CT image. 512x512 px. Lower abdomen.

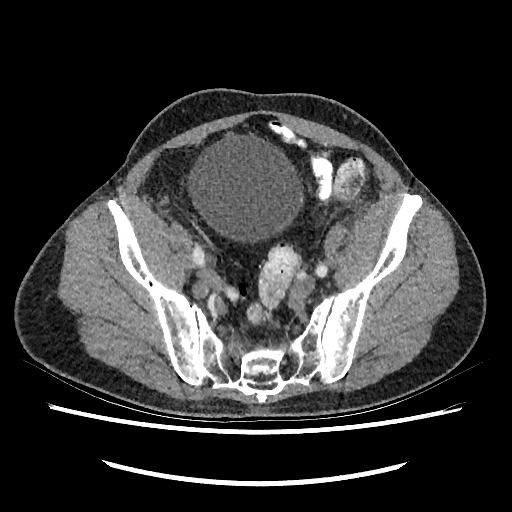

The urinary bladder is located at 187:131:303:242.